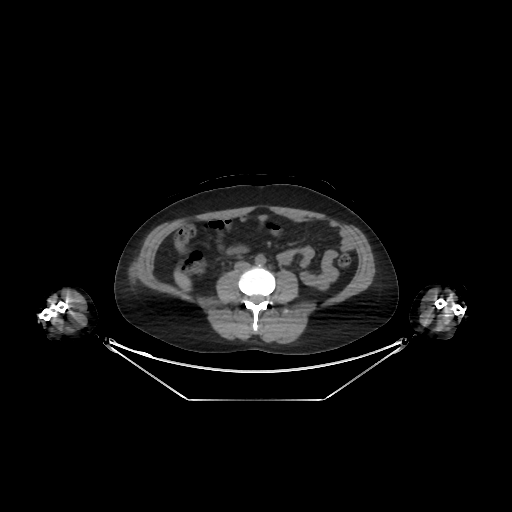

Computed tomography. 512x512 px. Annotated regions:
* liver: 174 269 190 295